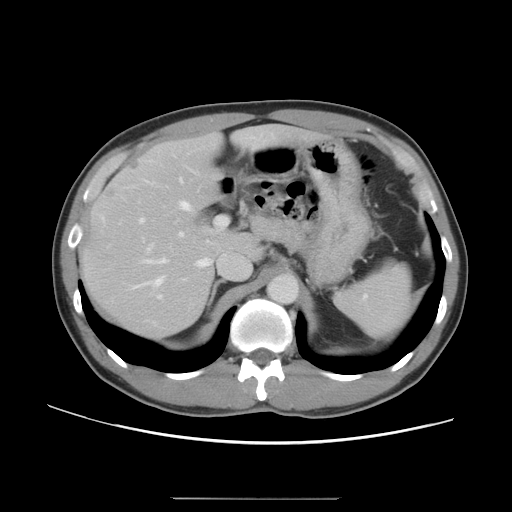

Computed tomography | Liver

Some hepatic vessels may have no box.
The principal 15 hepatic vessel regions (of 19) appear at <bbox>196, 258, 212, 267</bbox>, <bbox>180, 178, 183, 181</bbox>, <bbox>217, 260, 220, 263</bbox>, <bbox>144, 258, 167, 263</bbox>, <bbox>140, 218, 144, 222</bbox>, <bbox>148, 244, 153, 251</bbox>, <bbox>207, 240, 209, 242</bbox>, <bbox>250, 134, 269, 145</bbox>, <bbox>150, 181, 154, 183</bbox>, <bbox>182, 279, 185, 280</bbox>, <bbox>179, 201, 192, 210</bbox>, <bbox>132, 276, 165, 288</bbox>, <bbox>180, 232, 183, 236</bbox>, <bbox>158, 295, 162, 298</bbox>, <bbox>102, 218, 104, 220</bbox>. The liver tumor is at <bbox>130, 161, 140, 169</bbox>.